512x512 px. CT slice. Slice index 214. 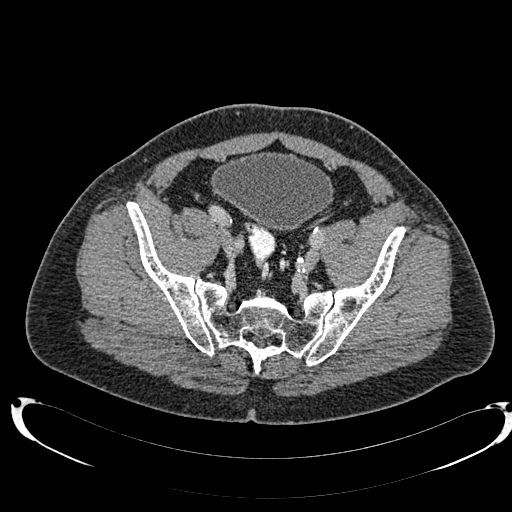 The urinary bladder appears at {"x1": 212, "y1": 152, "x2": 332, "y2": 231}.